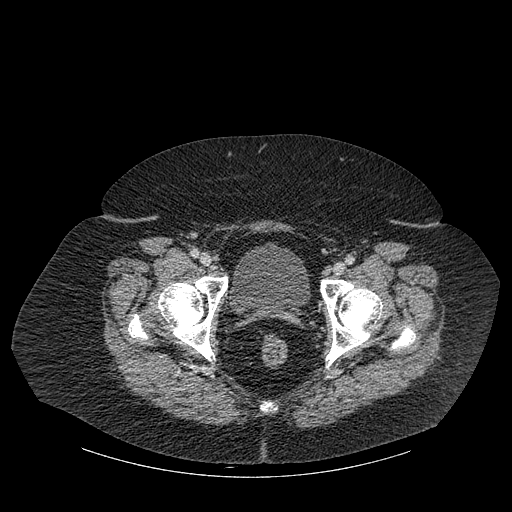

Lower abdomen | CT image
Annotated regions:
• bone: left=320, top=279, right=382, bottom=367; left=392, top=326, right=415, bottom=348; left=128, top=314, right=147, bottom=339; left=158, top=276, right=227, bottom=360; left=261, top=403, right=277, bottom=411
• urinary bladder: left=231, top=242, right=311, bottom=322